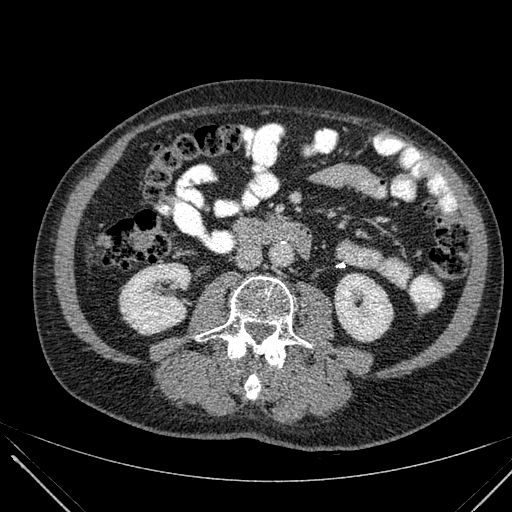
Abdomen | CT

• kidney: [335,274,392,340], [120,263,190,333]